CT scan slice 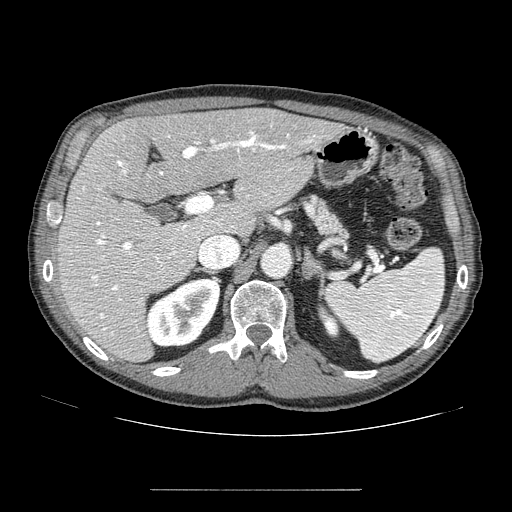

The pancreas is at box(310, 197, 348, 238).